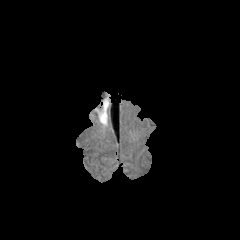
FLAIR MR image.
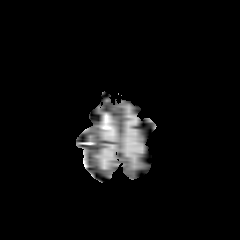
T1-weighted MR image.
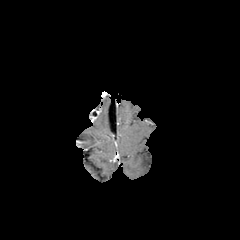
Post-contrast T1-weighted MRI.
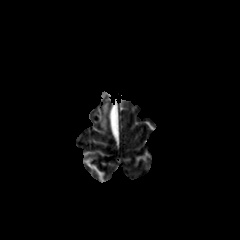
T2-weighted MR.
Head. 240x240.
{
  "edema": [
    "(left=98, top=98, right=109, bottom=127)"
  ]
}